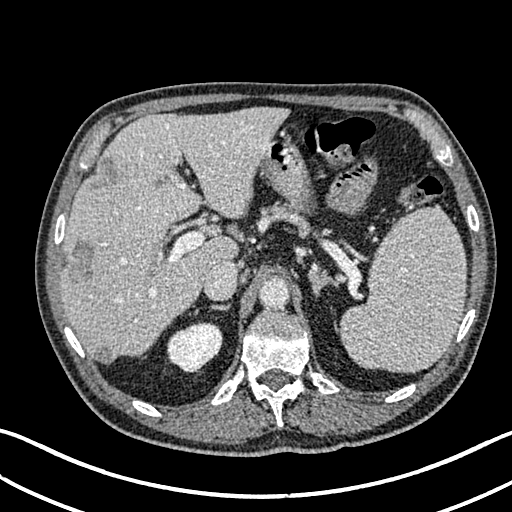 Computed tomography
liver_lesion:
  - x1=155 y1=179 x2=164 y2=187
  - x1=85 y1=155 x2=121 y2=194
  - x1=72 y1=241 x2=93 y2=279
  - x1=96 y1=348 x2=110 y2=361
liver:
  - x1=62 y1=106 x2=287 y2=363
  - x1=229 y1=225 x2=236 y2=234
kidney:
  - x1=168 y1=324 x2=221 y2=371